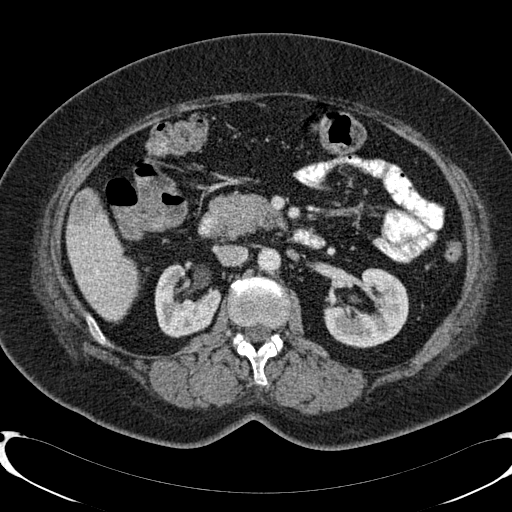
CT scan slice.

{"liver_lesion": ["left=69, top=190, right=101, bottom=224"], "liver": ["left=66, top=210, right=137, bottom=320"], "kidney": ["left=315, top=264, right=407, bottom=346", "left=155, top=262, right=221, bottom=336"]}